FLAIR MR.
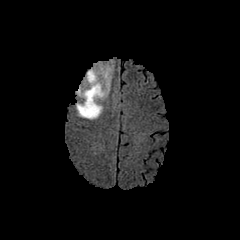
T1-weighted MR image.
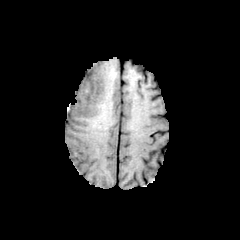
Post-contrast T1-weighted MRI.
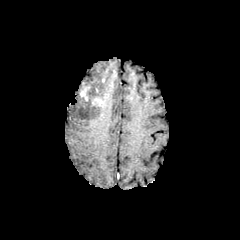
T2-weighted magnetic resonance.
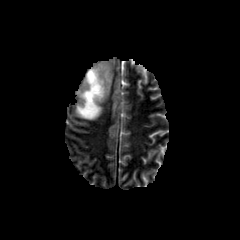
Image size 240x240
The edema is at {"x1": 75, "y1": 67, "x2": 110, "y2": 119}.